Abdomen. CT slice.

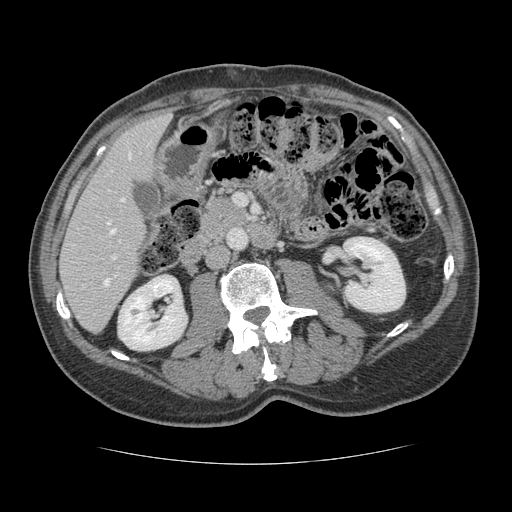 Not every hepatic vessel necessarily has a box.
7 hepatic vessel regions are bounded by rect(104, 279, 109, 284); rect(128, 151, 130, 158); rect(114, 273, 116, 275); rect(107, 222, 110, 223); rect(110, 229, 114, 232); rect(112, 255, 115, 258); rect(121, 198, 124, 200).